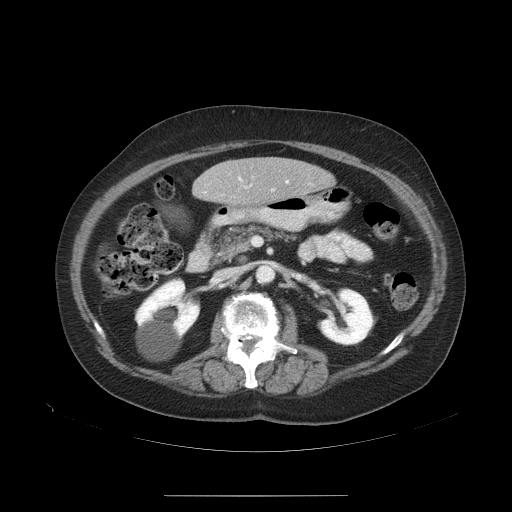

CT scan slice
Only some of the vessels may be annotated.
{
  "hepatic_vessel": [
    "(left=309, top=184, right=311, bottom=185)",
    "(left=204, top=192, right=206, bottom=193)",
    "(left=244, top=185, right=250, bottom=188)",
    "(left=238, top=178, right=241, bottom=180)",
    "(left=286, top=181, right=287, bottom=182)",
    "(left=271, top=189, right=273, bottom=190)"
  ]
}